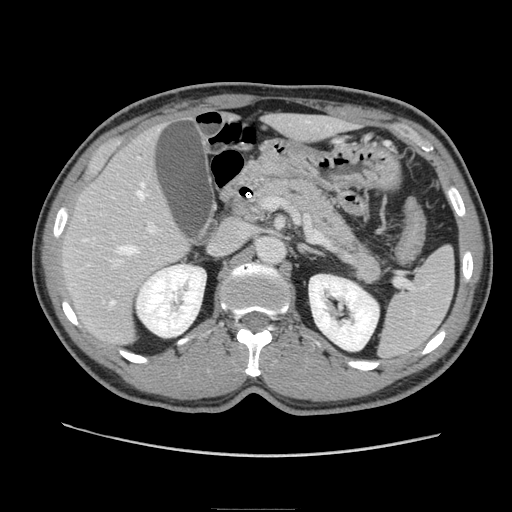 Image size 512x512, Computed tomography
The pancreas appears at 262:177:383:285.